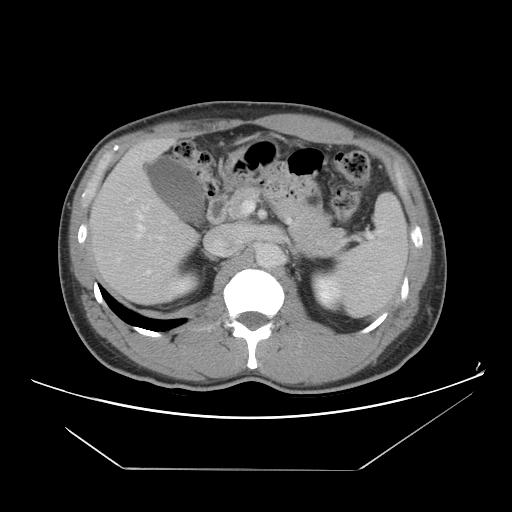
Computed tomography. 512x512 px. Abdomen.
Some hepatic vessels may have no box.
7 hepatic vessel regions appear at box=[136, 212, 143, 219]; box=[136, 225, 145, 237]; box=[146, 269, 151, 274]; box=[126, 198, 131, 201]; box=[158, 236, 163, 239]; box=[117, 258, 120, 261]; box=[142, 206, 146, 211].